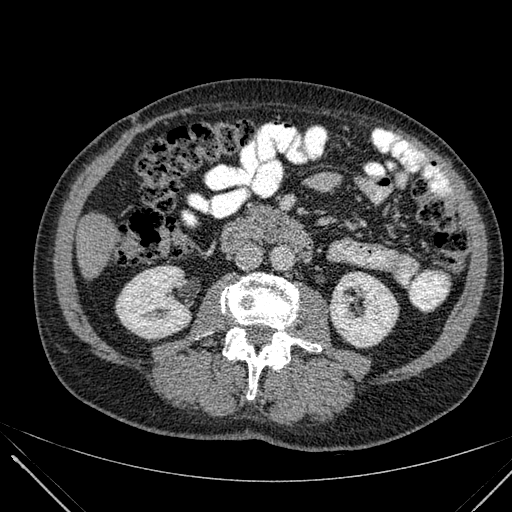 Abdomen, CT slice

* kidney: 330, 272, 397, 346; 116, 266, 190, 337
* liver: 77, 212, 121, 278